Computed tomography
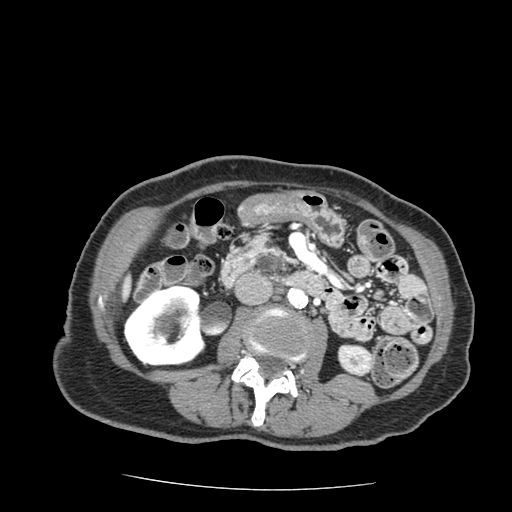
Pancreas at (x1=246, y1=235, x2=299, y2=277).
Pancreatic tumor at (x1=257, y1=254, x2=292, y2=274).